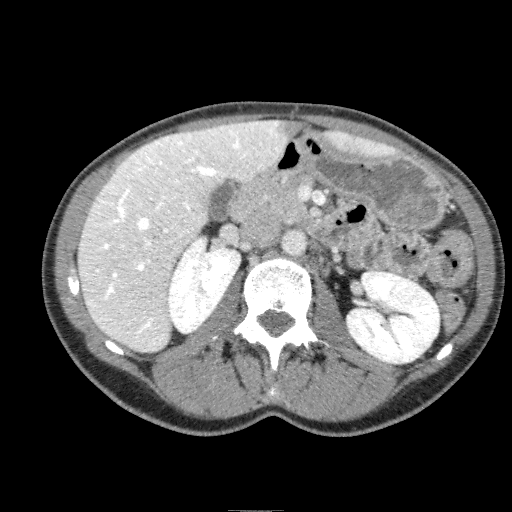 Image size 512x512; Computed tomography
Segmented structures:
- focal liver lesion: (277,120,300,138)
- kidney: (347,271,439,363), (168,238,239,332)
- liver: (78,119,295,352), (295,121,307,129), (323,130,395,156)